Brain.
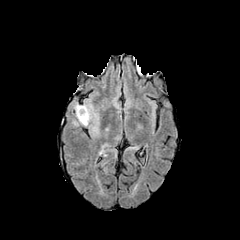
FLAIR MRI.
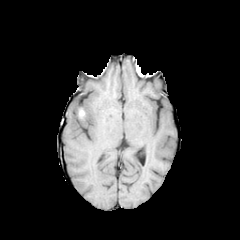
T1-weighted MR.
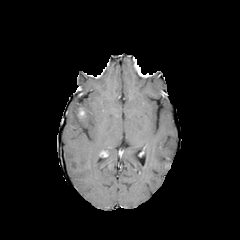
Post-contrast T1-weighted MR image.
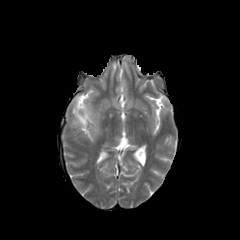
T2-weighted magnetic resonance.
Segmented structures:
- edema: 73, 103, 91, 126
- non-enhancing tumor core: 77, 108, 86, 119